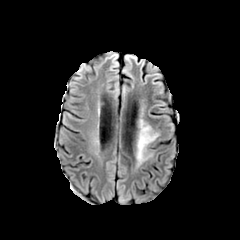
FLAIR MR.
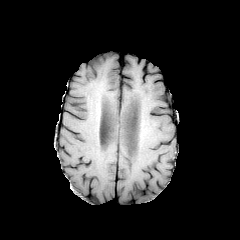
T1-weighted MRI of the same slice.
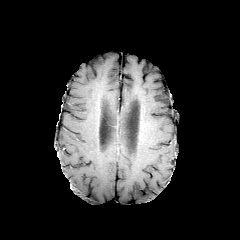
Post-contrast T1-weighted magnetic resonance of the same slice.
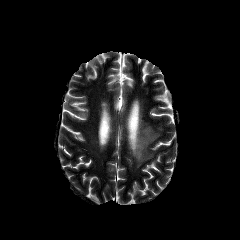
T2-weighted MR image of the same slice.
240x240.
Edema: (135, 120, 158, 163).